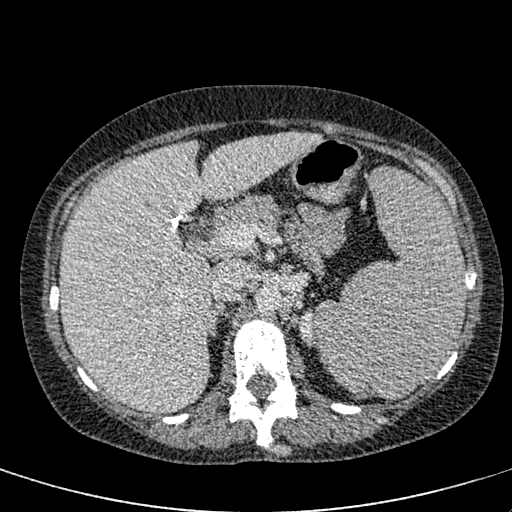 CT image, Liver
The liver is at (x1=59, y1=133, x2=322, y2=412). The kidney appears at (x1=300, y1=312, x2=314, y2=344).